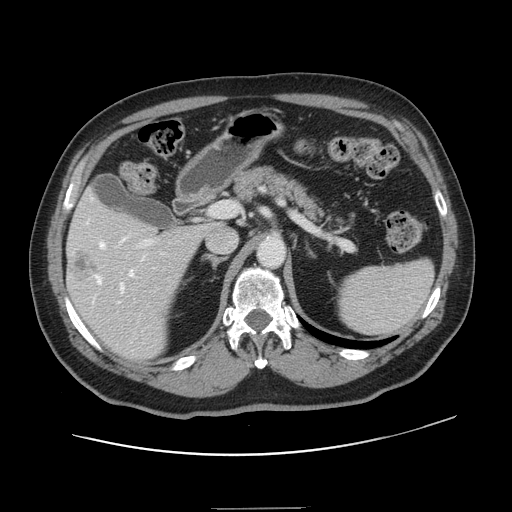 Abdomen; 512x512; Computed tomography
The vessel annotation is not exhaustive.
hepatic_vessel:
  - l=118, t=301, r=119, b=302
  - l=143, t=239, r=152, b=245
  - l=100, t=243, r=104, b=248
  - l=93, t=298, r=94, b=301
  - l=129, t=269, r=133, b=276
  - l=142, t=257, r=143, b=260
  - l=95, t=275, r=101, b=283
  - l=120, t=282, r=123, b=293
liver_tumor:
  - l=71, t=253, r=98, b=280